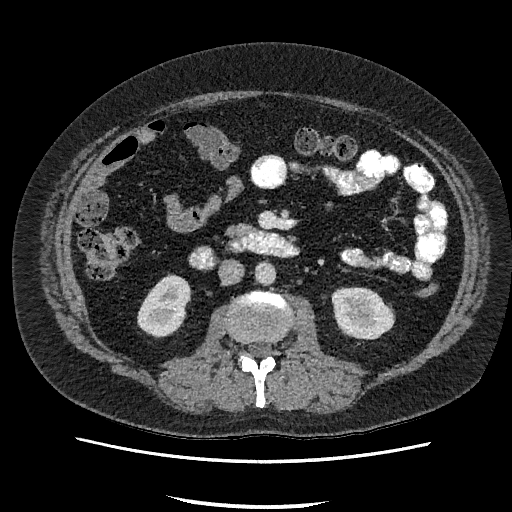
Abdomen; Computed tomography
Kidney: [138,276,189,335], [332,288,392,338].